240x240
FLAIR MR image.
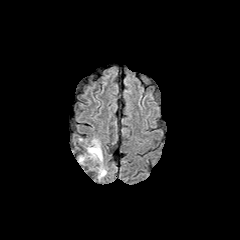
T1-weighted MRI.
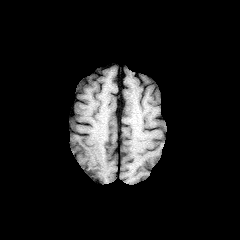
Post-contrast T1-weighted MR.
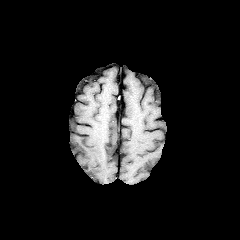
T2-weighted MR.
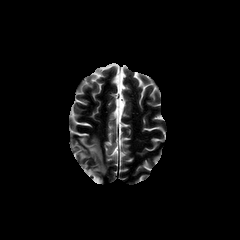
The edema lies within l=77, t=136, r=107, b=179.